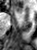
MRI; Hippocampus; Image size 37x50

The anterior hippocampus appears at {"x1": 11, "y1": 6, "x2": 22, "y2": 12}.